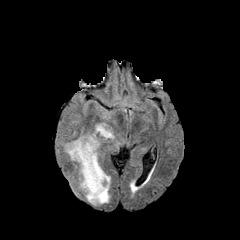
FLAIR MR image.
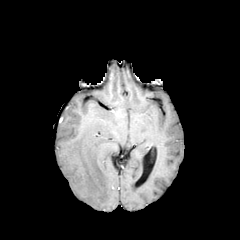
T1-weighted MRI.
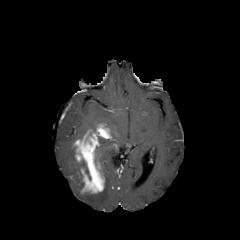
Post-contrast T1-weighted MR image of the same slice.
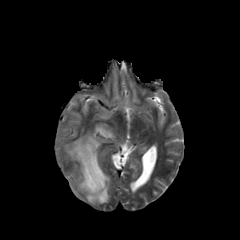
Same slice, T2-weighted MRI.
Segmented structures:
• non-enhancing tumor core: <bbox>79, 160, 90, 179</bbox>
• edema: <bbox>103, 111, 111, 119</bbox>, <bbox>63, 140, 83, 190</bbox>, <bbox>83, 168, 110, 205</bbox>
• enhancing tumor: <bbox>74, 123, 112, 193</bbox>